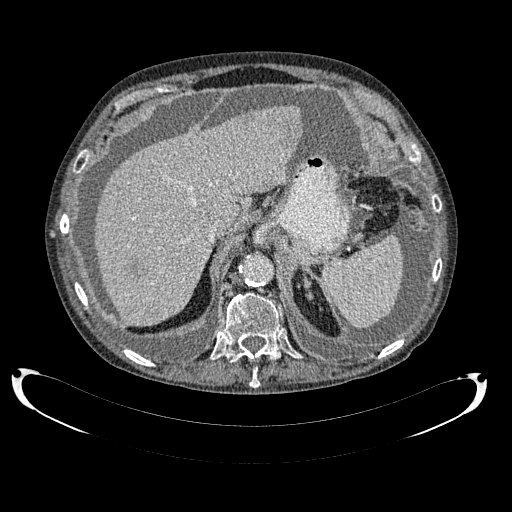 CT
{
  "liver_lesion": [
    "bbox=[148, 311, 158, 317]",
    "bbox=[282, 120, 298, 142]",
    "bbox=[127, 260, 144, 277]"
  ],
  "liver": [
    "bbox=[94, 104, 302, 325]"
  ]
}